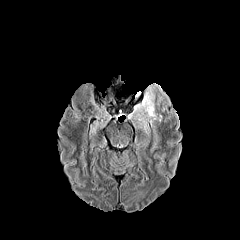
FLAIR MRI.
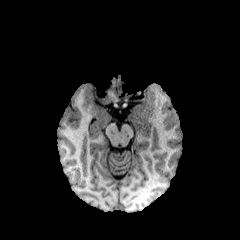
Same slice, T1-weighted magnetic resonance.
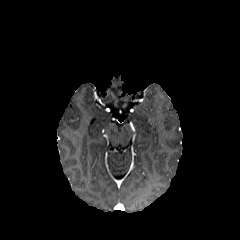
Post-contrast T1-weighted MR image of the same slice.
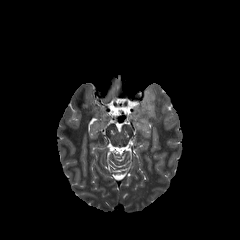
T2-weighted MRI of the same slice.
Head.
Edema at [128,85,156,134].